CT slice; Liver; 512x512 px
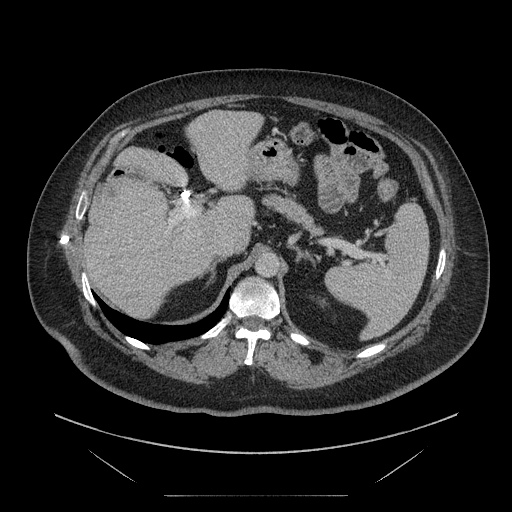
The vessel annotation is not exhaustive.
- liver tumor: {"x1": 105, "y1": 181, "x2": 125, "y2": 198}
- hepatic vessel: {"x1": 164, "y1": 203, "x2": 199, "y2": 235}